240x240; Brain; Slice index 101
FLAIR MR.
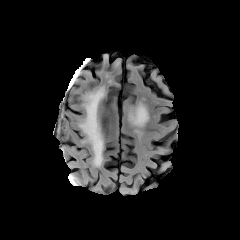
T1-weighted MRI.
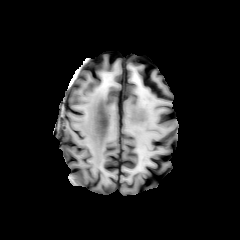
Post-contrast T1-weighted MR.
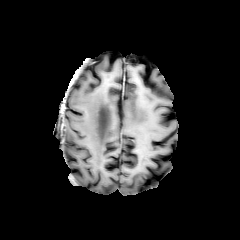
T2-weighted MR image.
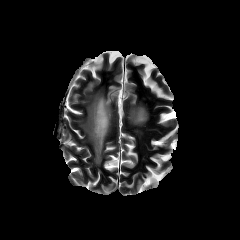
Edema: bounding box bbox(80, 92, 103, 166).